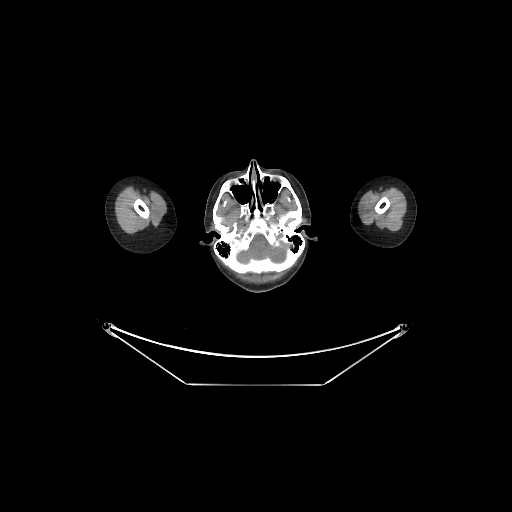
CT slice
<segmentation>
  <brain>[x1=238, y1=232, x2=285, y2=262]</brain>
</segmentation>